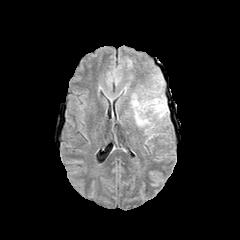
FLAIR magnetic resonance.
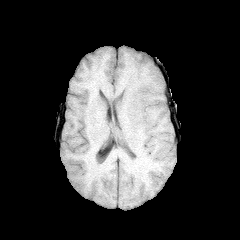
T1-weighted MR image of the same slice.
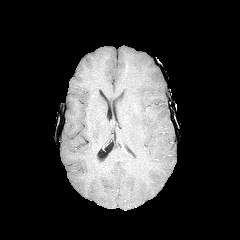
Post-contrast T1-weighted MR image.
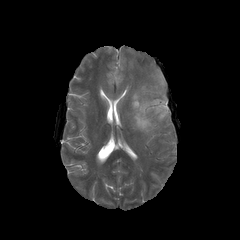
T2-weighted MR image of the same slice.
Brain
{"edema": ["bbox(130, 86, 169, 133)"], "non-enhancing_tumor_core": ["bbox(134, 103, 144, 113)"]}